FLAIR MR.
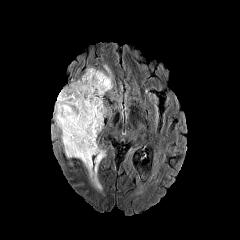
T1-weighted MR.
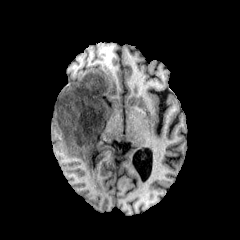
Post-contrast T1-weighted MR image.
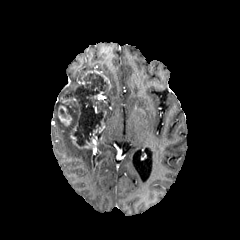
T2-weighted MR.
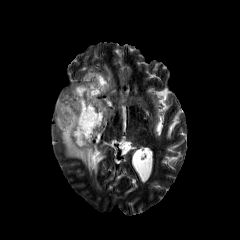
enhancing tumor: bbox=[70, 135, 98, 149]; bbox=[94, 91, 105, 101]; bbox=[58, 106, 71, 126] | edema: bbox=[53, 120, 105, 190] | non-enhancing tumor core: bbox=[53, 71, 112, 146]